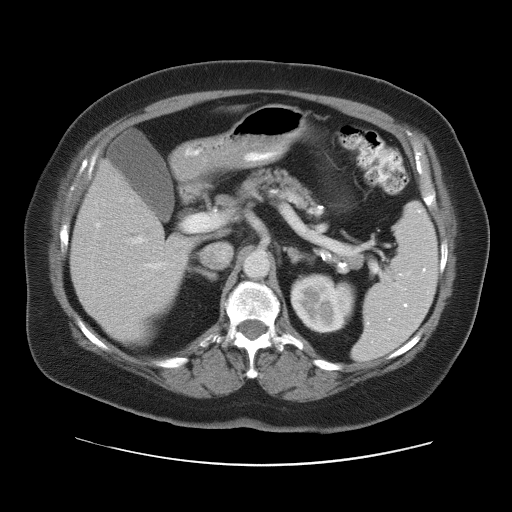
CT image
The spleen is bounded by l=353, t=204, r=439, b=360.